512x512 px. CT image. Slice 82/132.
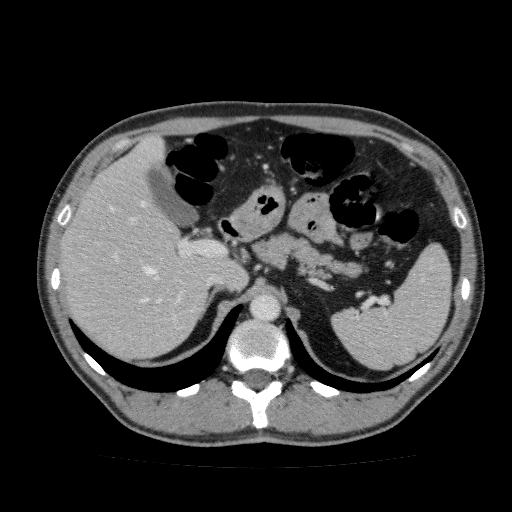

The liver is bounded by <bbox>59, 134, 248, 359</bbox>.